Slice 90 of 155
FLAIR MR.
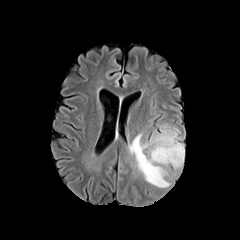
T1-weighted MR image.
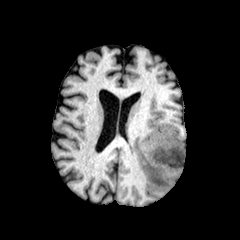
Post-contrast T1-weighted MRI.
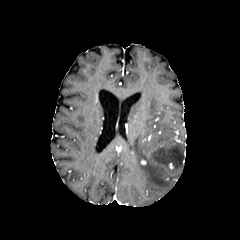
T2-weighted MR image.
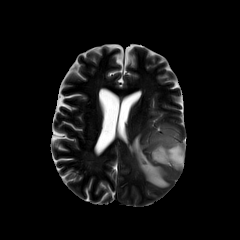
The edema lies within region(129, 124, 185, 187).